Slice index 463. CT scan slice.

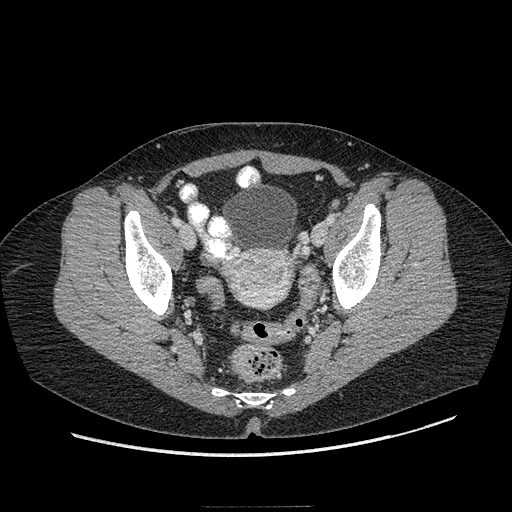

Segmented structures:
- colon tumor: [x1=232, y1=346, x2=253, y2=380]